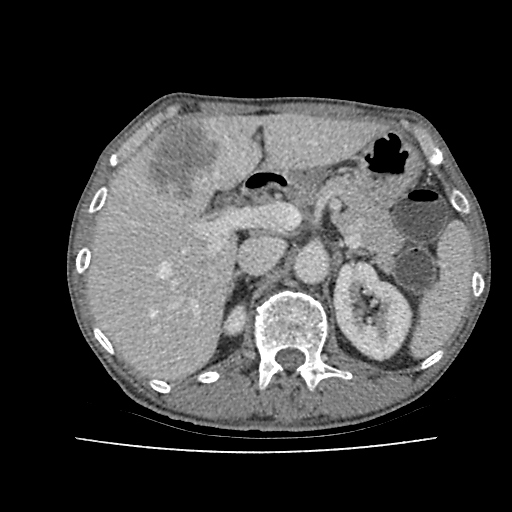 512x512; CT; Abdomen
The liver lesion is bounded by l=145, t=120, r=221, b=200. 2 kidney regions are located at l=335, t=264, r=410, b=358; l=227, t=308, r=244, b=332. The liver is located at l=89, t=115, r=383, b=378.